240x240. Slice index 127. Field of view 240 mm wide, 1.00 mm slice spacing.
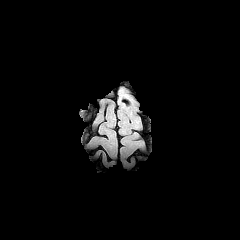
FLAIR MR image.
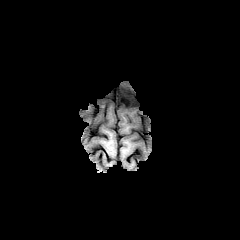
Same slice, T1-weighted MRI.
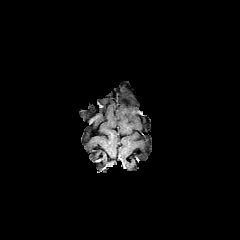
Same slice, post-contrast T1-weighted MR image.
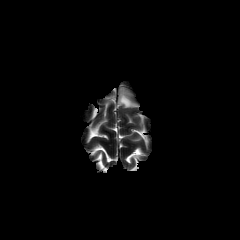
T2-weighted MR.
{"edema": ["(119,90,135,107)"]}